Computed tomography. Field of view 404 mm wide, 0.70 mm slice spacing. Slice index 426.
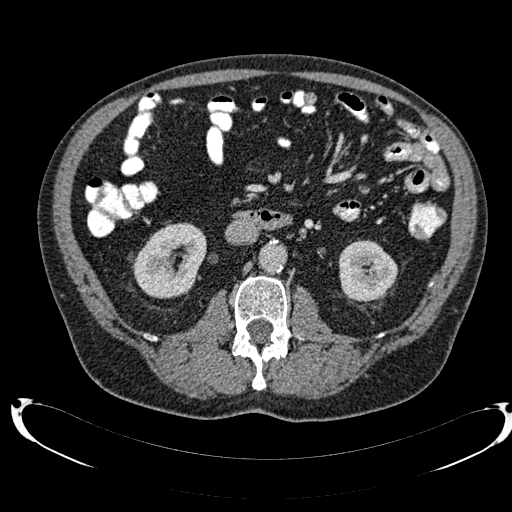 • kidney: (x1=133, y1=223, x2=206, y2=298), (x1=339, y1=241, x2=397, y2=301)